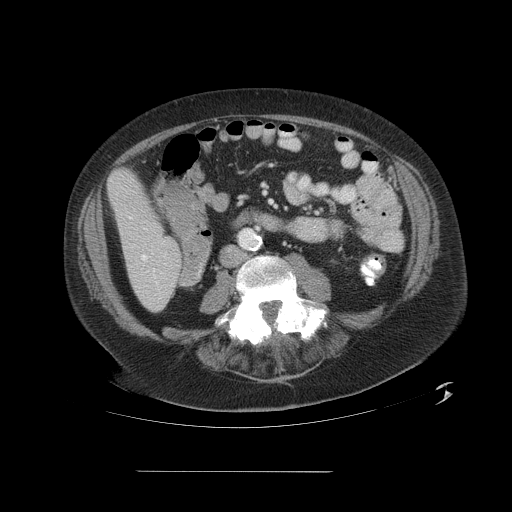

Computed tomography
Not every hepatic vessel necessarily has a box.
hepatic vessel: box(153, 269, 155, 271); box(142, 255, 146, 260)